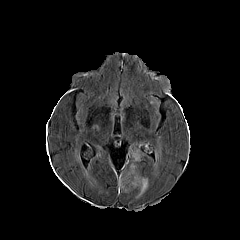
FLAIR magnetic resonance.
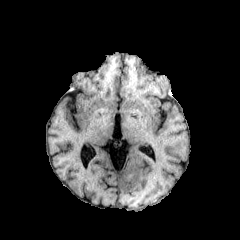
T1-weighted MRI.
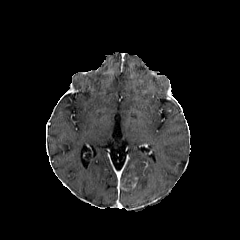
Post-contrast T1-weighted magnetic resonance.
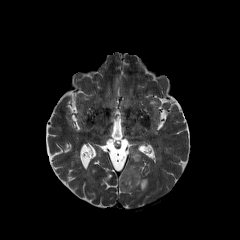
T2-weighted MR image of the same slice.
Edema — {"x1": 130, "y1": 149, "x2": 144, "y2": 161}, {"x1": 154, "y1": 148, "x2": 160, "y2": 167}, {"x1": 136, "y1": 177, "x2": 148, "y2": 197}.
Non-enhancing tumor core — {"x1": 134, "y1": 159, "x2": 147, "y2": 173}, {"x1": 124, "y1": 177, "x2": 133, "y2": 188}.
Enhancing tumor — {"x1": 119, "y1": 165, "x2": 138, "y2": 191}.